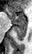 Hippocampus, MR

The anterior hippocampus is at <bbox>7, 9, 27, 24</bbox>. The posterior hippocampus appears at <bbox>14, 24, 27, 41</bbox>.